Abdomen, Slice 50 of 90, CT slice, 512x512 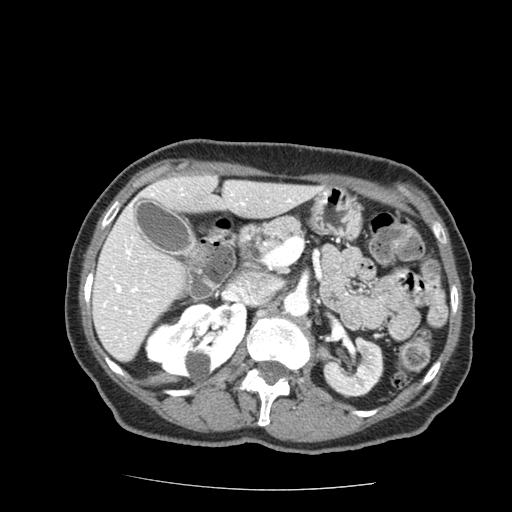
<segmentation>
  <pancreas>bbox=[240, 214, 304, 268]</pancreas>
</segmentation>